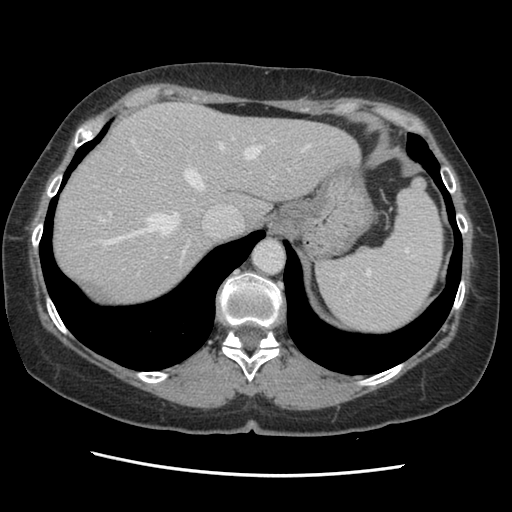

CT
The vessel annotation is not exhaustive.
13 hepatic vessel regions are located at <box>232,136,233,139</box>, <box>244,146,260,158</box>, <box>109,212,111,214</box>, <box>97,212,178,245</box>, <box>131,138,134,144</box>, <box>271,139,274,142</box>, <box>301,144,309,151</box>, <box>184,170,203,189</box>, <box>272,176,273,177</box>, <box>181,243,187,260</box>, <box>165,256,166,257</box>, <box>219,142,223,149</box>, <box>98,216,107,221</box>.